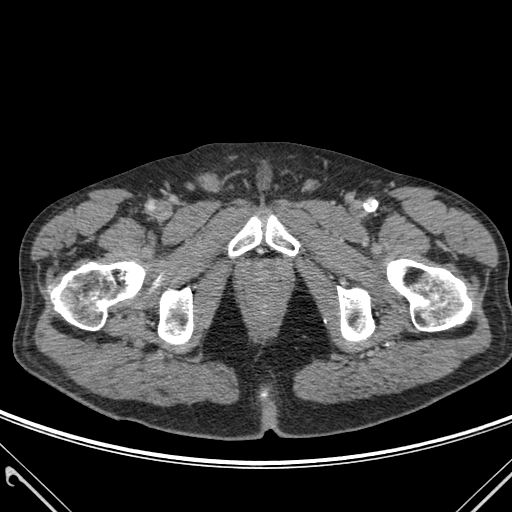

512x512 px; CT slice

Annotated regions:
• bone: <bbox>229, 217, 262, 256</bbox>, <bbox>51, 262, 144, 330</bbox>, <bbox>387, 259, 471, 331</bbox>, <bbox>265, 215, 299, 255</bbox>, <bbox>158, 288, 192, 344</bbox>, <bbox>337, 286, 374, 341</bbox>